FLAIR MRI.
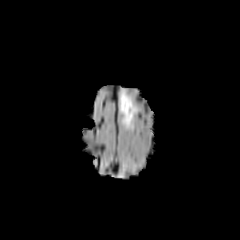
T1-weighted magnetic resonance.
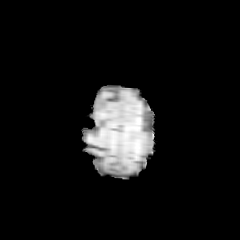
Post-contrast T1-weighted magnetic resonance.
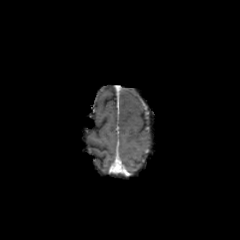
T2-weighted MRI.
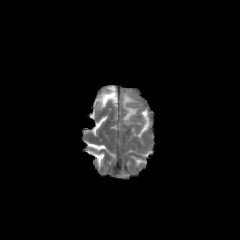
Brain
The edema lies within (left=120, top=92, right=137, bottom=127).